FLAIR MR.
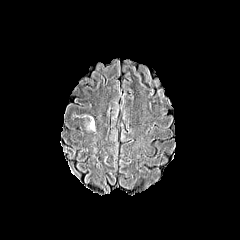
T1-weighted MRI.
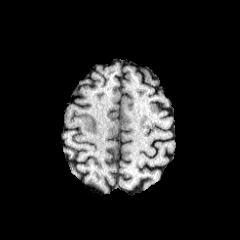
Post-contrast T1-weighted magnetic resonance.
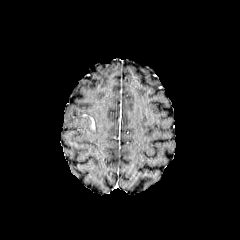
T2-weighted magnetic resonance.
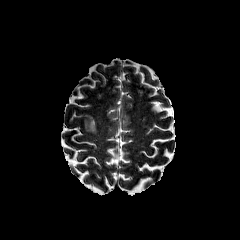
Brain
Edema: bounding box <box>83,119,96,133</box>.
Non-enhancing tumor core: bounding box <box>82,114,95,130</box>.